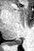
MRI

Posterior hippocampus = 7:38:20:44.